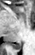 MR image

<segmentation>
  <posterior_hippocampus>x1=12 y1=43 x2=21 y2=49</posterior_hippocampus>
</segmentation>